Slice 556 of 896; CT; Abdomen
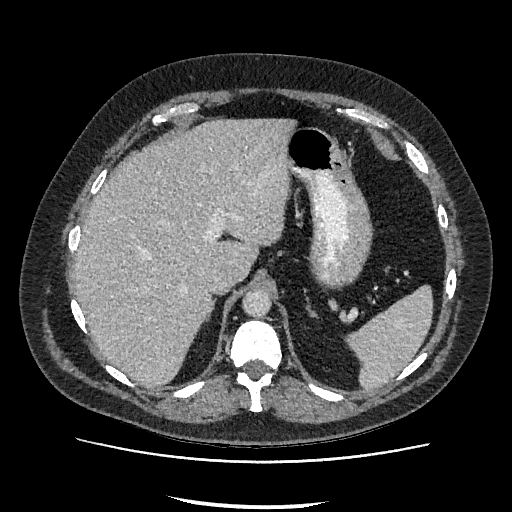
<segmentation>
  <liver><bbox>76, 119, 294, 385</bbox></liver>
</segmentation>